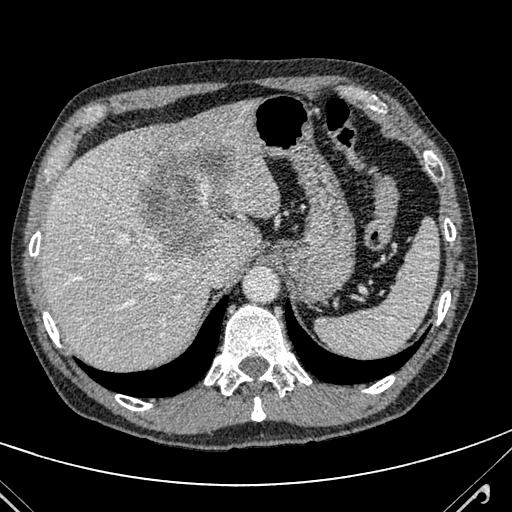

512x512; CT slice; Liver

• liver: region(42, 101, 279, 370)
• liver lesion: region(137, 141, 235, 261)